Slice 55/94; 512x512 px; CT slice 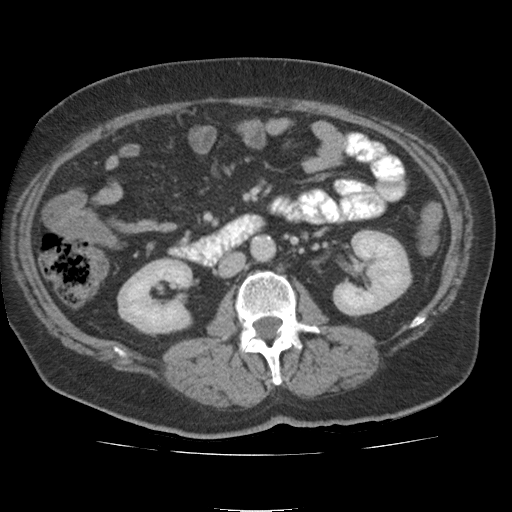
{"kidney": ["x1=118, y1=259, x2=190, y2=330", "x1=336, y1=233, x2=404, y2=313"]}